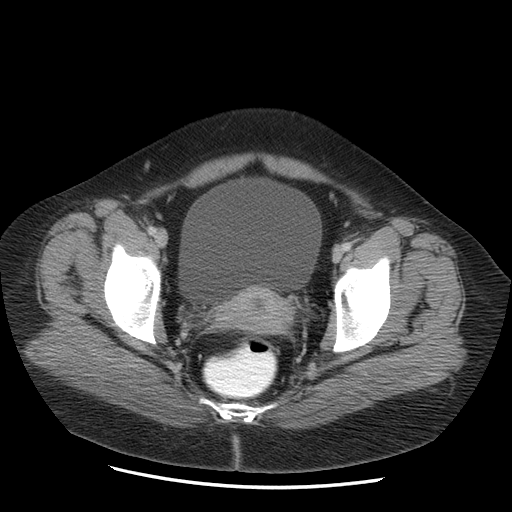
CT slice
urinary bladder: region(179, 183, 319, 296)